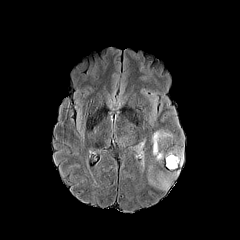
FLAIR MR.
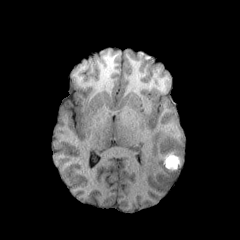
Same slice, T1-weighted MR.
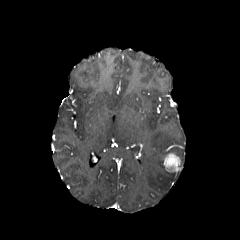
Post-contrast T1-weighted MR image.
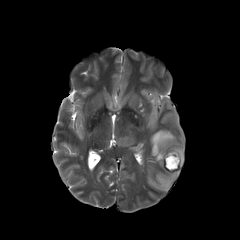
T2-weighted MRI of the same slice.
Edema at [x1=151, y1=133, x2=168, y2=160], [x1=157, y1=178, x2=168, y2=189].
Enhancing tumor at [x1=164, y1=152, x2=181, y2=171].